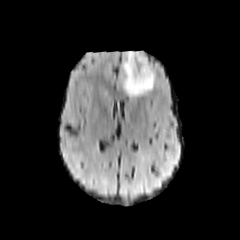
FLAIR MRI.
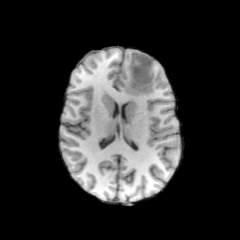
T1-weighted MR.
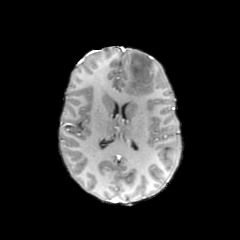
Post-contrast T1-weighted MR image.
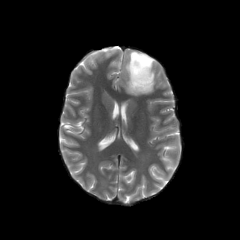
T2-weighted MRI.
non-enhancing_tumor_core:
  - bbox(129, 52, 152, 93)
edema:
  - bbox(123, 50, 154, 95)